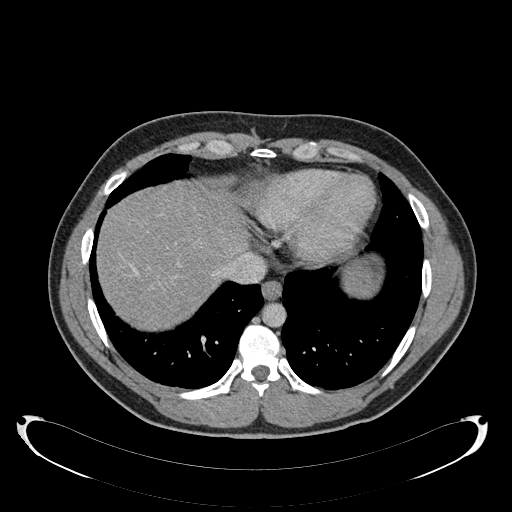 Computed tomography
Annotated regions:
* liver: (left=98, top=183, right=248, bottom=328)